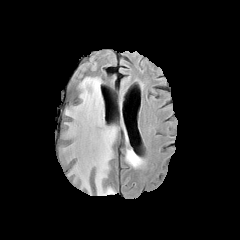
FLAIR MR image.
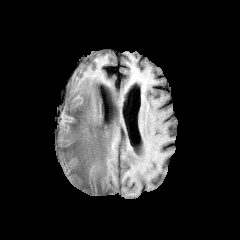
T1-weighted MR.
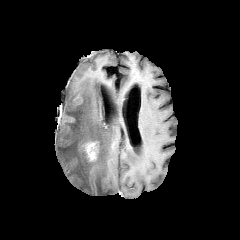
Post-contrast T1-weighted MR.
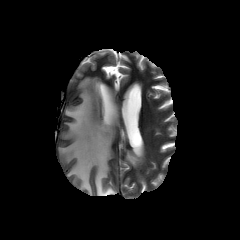
T2-weighted MRI.
240x240 px
2 edema regions are located at [x1=63, y1=76, x2=117, y2=195], [x1=124, y1=149, x2=138, y2=165]. The non-enhancing tumor core appears at [x1=78, y1=147, x2=90, y2=161]. The enhancing tumor is at [x1=80, y1=141, x2=98, y2=161].